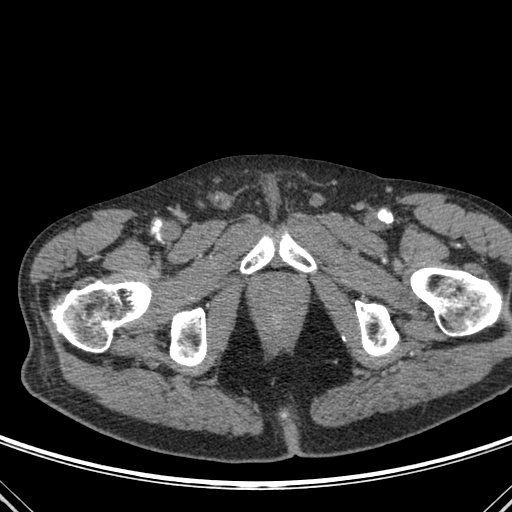

CT slice.
5 bone regions are bounded by 355,300,398,356; 170,308,206,366; 52,281,154,352; 240,232,316,273; 410,267,506,335.